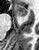 MR image, Hippocampus
{"anterior_hippocampus": ["rect(14, 5, 26, 16)"]}